Slice 114 of 155
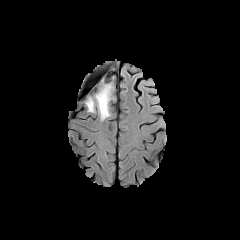
FLAIR magnetic resonance.
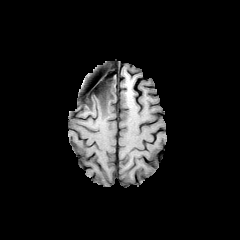
T1-weighted MRI.
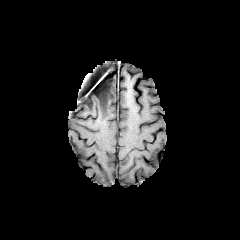
Same slice, post-contrast T1-weighted MR.
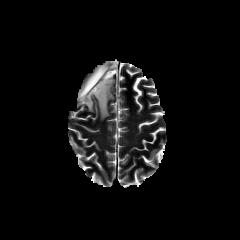
Same slice, T2-weighted MRI.
• non-enhancing tumor core: box(82, 80, 111, 103)
• edema: box(84, 83, 113, 120)